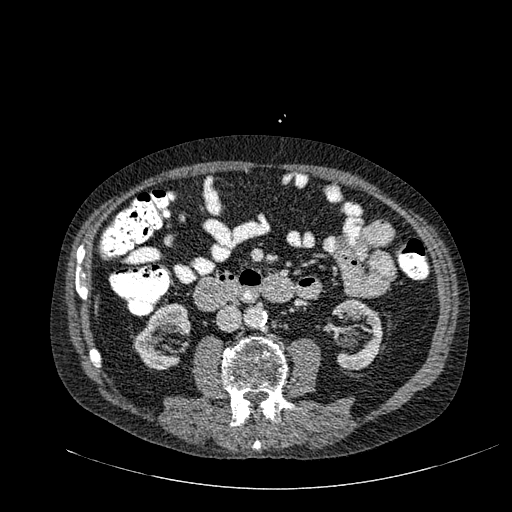 Computed tomography, Abdomen

<segmentation>
  <kidney>bbox=[323, 301, 382, 369]; bbox=[133, 303, 190, 369]</kidney>
</segmentation>